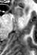

Magnetic resonance | Hippocampus
Anterior hippocampus: 15,6,23,16.